FLAIR MRI.
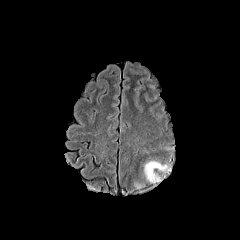
T1-weighted MR.
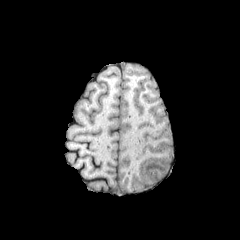
Post-contrast T1-weighted MRI.
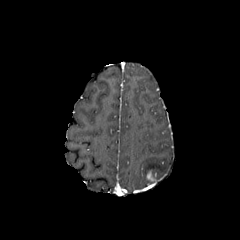
T2-weighted MRI.
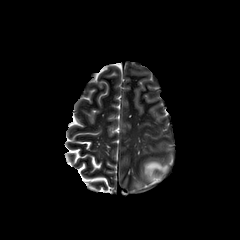
The edema is bounded by box=[144, 162, 167, 173]. The enhancing tumor lies within box=[146, 169, 156, 179].